Abdomen. CT slice. Slice 327/574.

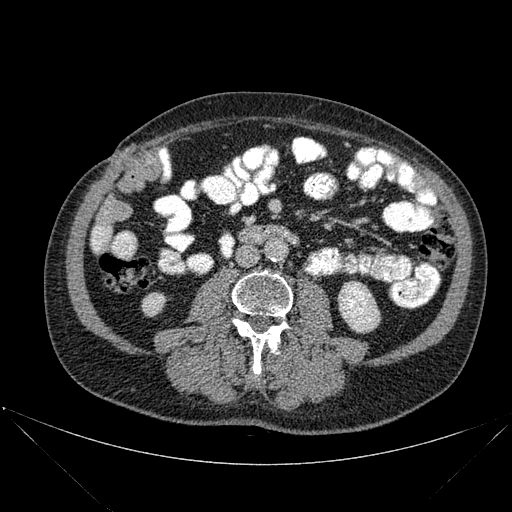
Bone: bounding box bbox(231, 319, 288, 373); bbox(232, 270, 292, 317).
Kidney: bounding box bbox(142, 293, 164, 316); bbox(338, 281, 379, 331).